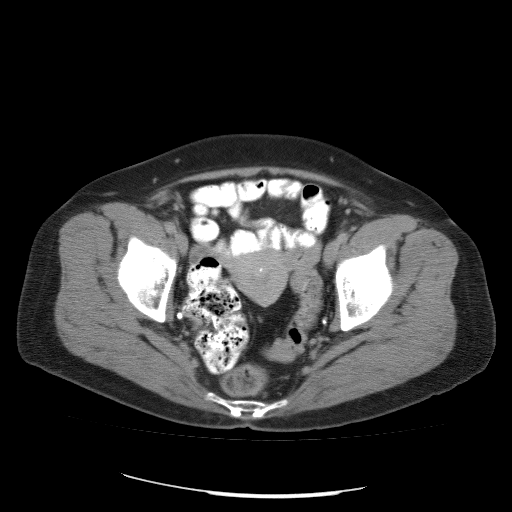
CT scan slice | Image size 512x512
Annotated regions:
* colon tumor: region(267, 330, 307, 362)